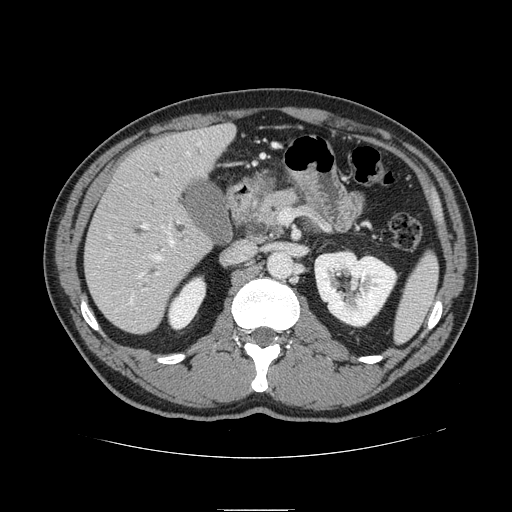

512x512 px, CT slice
Pancreas = l=254, t=190, r=296, b=232.